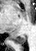 MR. Medial temporal lobe. 36x51 px.

posterior_hippocampus:
  - bbox(10, 36, 26, 44)